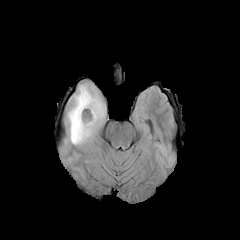
FLAIR magnetic resonance.
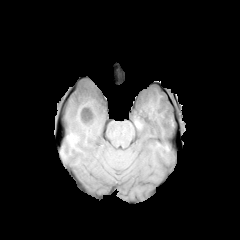
T1-weighted magnetic resonance of the same slice.
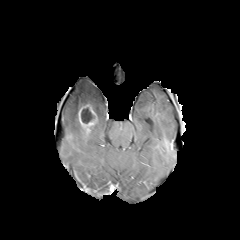
Post-contrast T1-weighted MR image of the same slice.
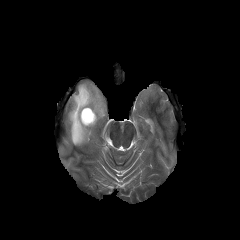
T2-weighted MR image of the same slice.
Head
The enhancing tumor appears at [78,108,97,137]. The non-enhancing tumor core is at [81,104,99,123]. The edema is at [65,82,106,145].